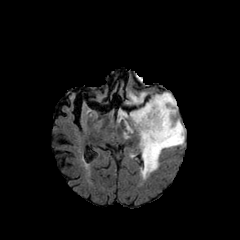
FLAIR MRI.
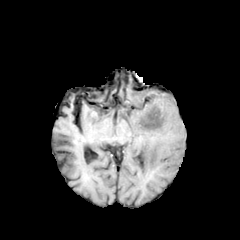
T1-weighted MR image of the same slice.
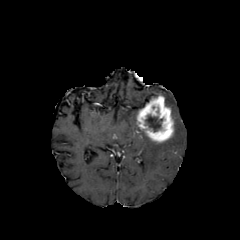
Post-contrast T1-weighted magnetic resonance of the same slice.
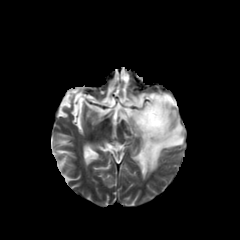
Same slice, T2-weighted magnetic resonance.
Head
The non-enhancing tumor core appears at rect(146, 116, 160, 131). The enhancing tumor appears at rect(136, 93, 174, 142). 2 edema regions are located at rect(116, 92, 184, 179); rect(124, 91, 148, 105).